Head, Image size 240x240, Slice 41 of 155
FLAIR MR.
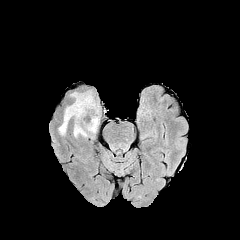
T1-weighted magnetic resonance.
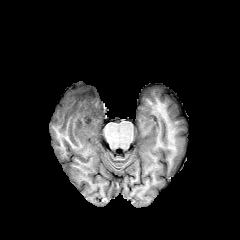
Post-contrast T1-weighted MR image.
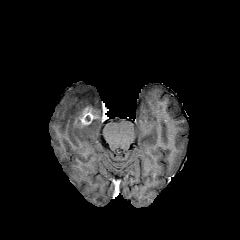
T2-weighted MR image.
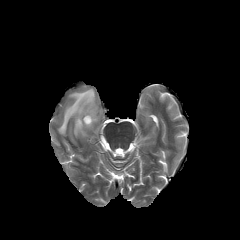
2 edema regions are located at box(58, 90, 100, 137); box(86, 118, 99, 133). The enhancing tumor is at box(79, 107, 99, 125).